Field of view 700 mm wide, 3.27 mm slice spacing, CT scan slice 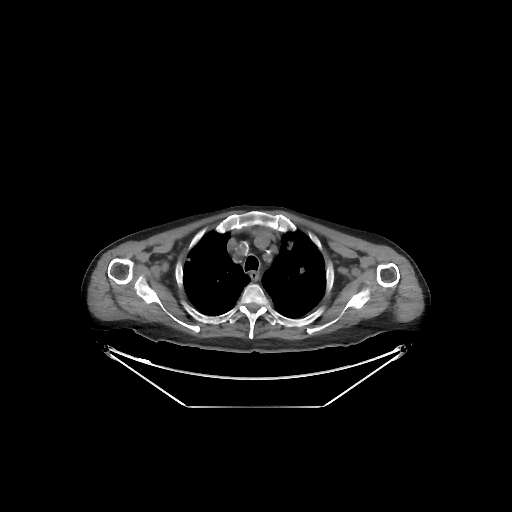
Lung at region(183, 230, 258, 315); region(261, 229, 325, 318).
Bone at region(173, 318, 199, 332); region(294, 309, 322, 326); region(237, 284, 278, 338); region(217, 211, 295, 232); region(377, 263, 399, 287); region(108, 258, 133, 284); region(134, 275, 163, 307); region(176, 264, 182, 284); region(307, 288, 369, 333).